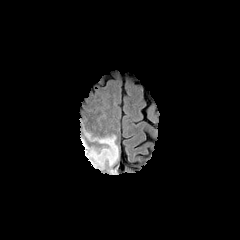
FLAIR MR image.
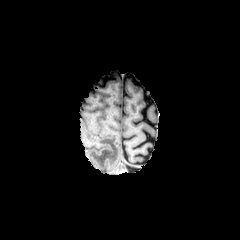
T1-weighted magnetic resonance.
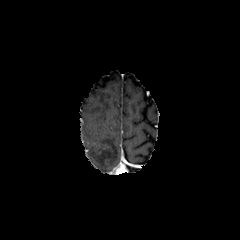
Post-contrast T1-weighted MRI of the same slice.
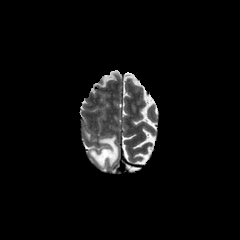
T2-weighted magnetic resonance of the same slice.
Image size 240x240
• edema: [x1=96, y1=136, x2=118, y2=165]